240x240, Slice 72/155
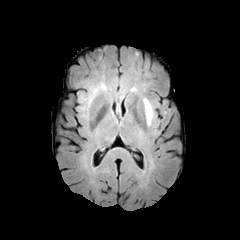
FLAIR MR image.
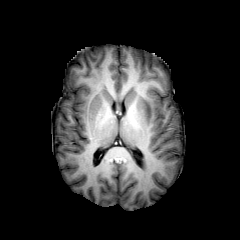
T1-weighted MRI of the same slice.
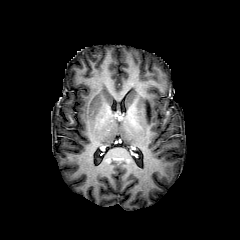
Same slice, post-contrast T1-weighted magnetic resonance.
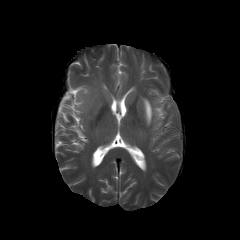
Same slice, T2-weighted magnetic resonance.
{"edema": ["l=143, t=98, r=158, b=126"]}